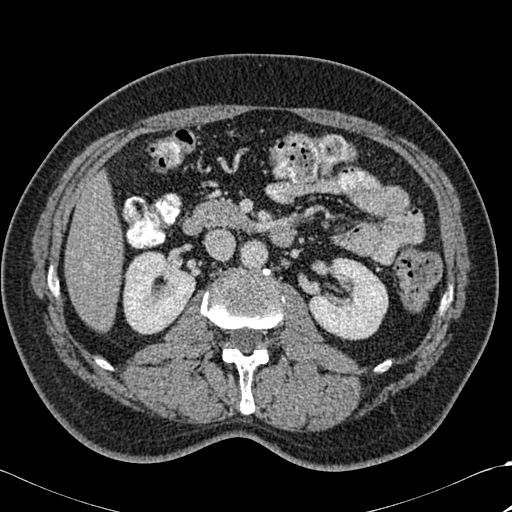

CT image | Abdomen

Kidney: bounding box [124, 252, 194, 333], [310, 259, 387, 338].
Bone: bounding box [99, 360, 110, 369], [48, 277, 58, 294], [201, 269, 282, 333], [223, 342, 268, 413].
Liver: bounding box [66, 174, 122, 329].